Brain; Field of view 240 mm wide, 1.00 mm slice spacing; Slice 86 of 155
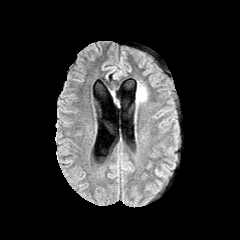
FLAIR MR.
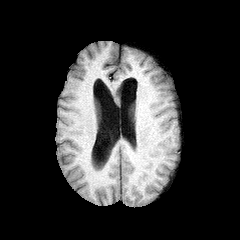
T1-weighted MRI of the same slice.
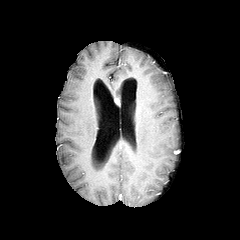
Post-contrast T1-weighted magnetic resonance.
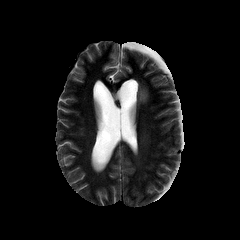
Same slice, T2-weighted MR image.
The edema is bounded by region(136, 86, 147, 104).